FLAIR MR.
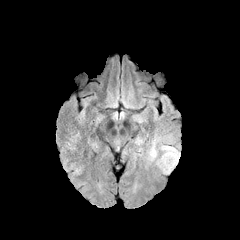
T1-weighted MRI.
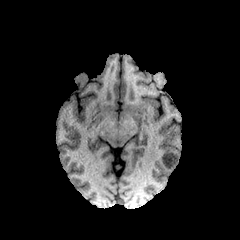
Post-contrast T1-weighted MR image.
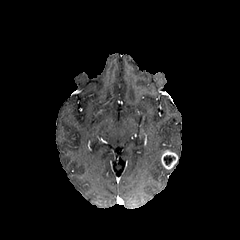
T2-weighted MR.
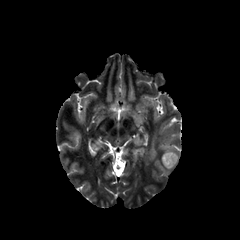
Head.
The enhancing tumor is bounded by [160, 149, 177, 169]. The non-enhancing tumor core is at [163, 155, 175, 166]. 2 edema regions are located at [149, 146, 155, 160], [161, 146, 180, 156].